FLAIR MR image.
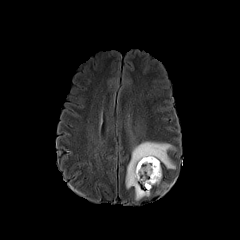
T1-weighted magnetic resonance.
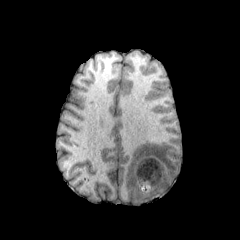
Post-contrast T1-weighted magnetic resonance.
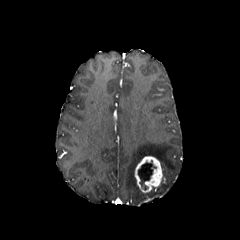
T2-weighted MR image.
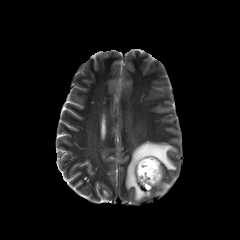
Head
The enhancing tumor is located at (x1=133, y1=155, x2=162, y2=192). The non-enhancing tumor core is at (x1=138, y1=163, x2=152, y2=184). The edema appears at (x1=125, y1=142, x2=175, y2=200).